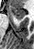 MR | Hippocampus | 34x49
The anterior hippocampus is located at (10,6,25,20).